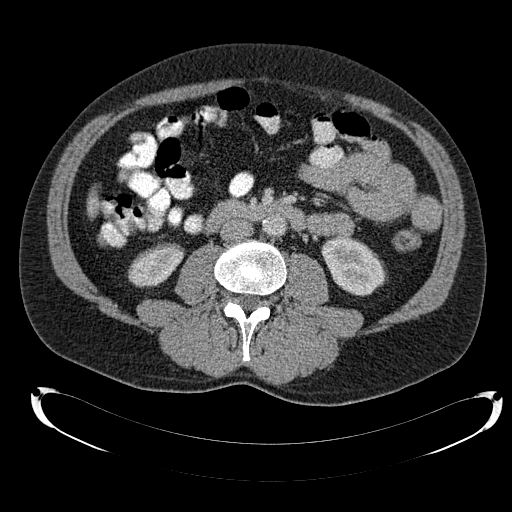
CT
Kidney — rect(129, 247, 182, 285); rect(322, 236, 384, 294).
Liver — rect(88, 196, 97, 213).